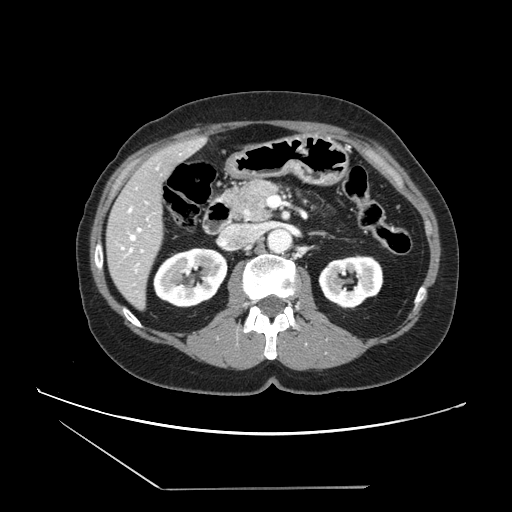

Computed tomography; Abdomen

The pancreatic tumor is at (242,196,250,205). The pancreas lies within (225,181,281,221).